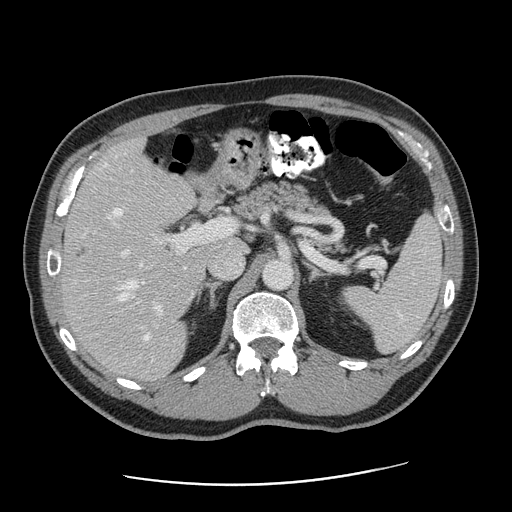 CT. Liver. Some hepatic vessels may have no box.
hepatic vessel: bbox(141, 262, 142, 264); bbox(114, 209, 121, 215); bbox(156, 304, 161, 311); bbox(122, 251, 127, 255); bbox(145, 334, 149, 339); bbox(156, 238, 163, 242); bbox(106, 164, 107, 165); bbox(165, 218, 235, 253); bbox(117, 280, 137, 300); bbox(210, 244, 246, 277); bbox(203, 261, 205, 266); bbox(85, 230, 87, 232) | liver tumor: bbox(72, 245, 88, 260)